Slice 73 of 260, Liver, CT slice

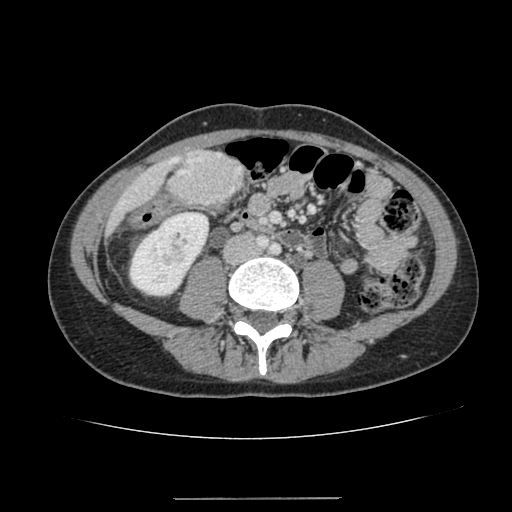
Segmented structures:
* focal liver lesion: (x1=168, y1=150, x2=244, y2=205)
* kidney: (x1=130, y1=213, x2=207, y2=294)
* liver: (x1=105, y1=151, x2=190, y2=233)